CT slice | 512x512 px

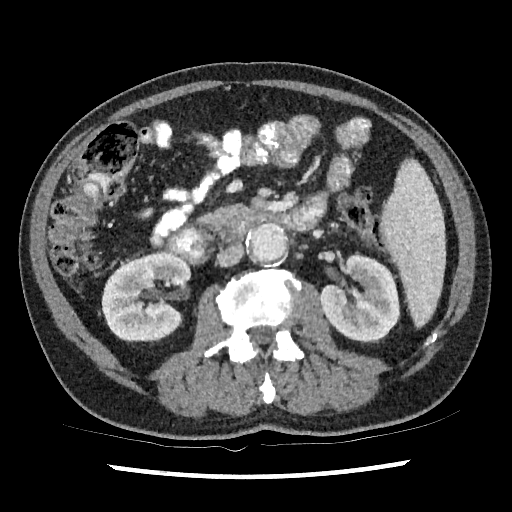

kidney:
  - [102, 251, 190, 340]
  - [320, 255, 399, 341]